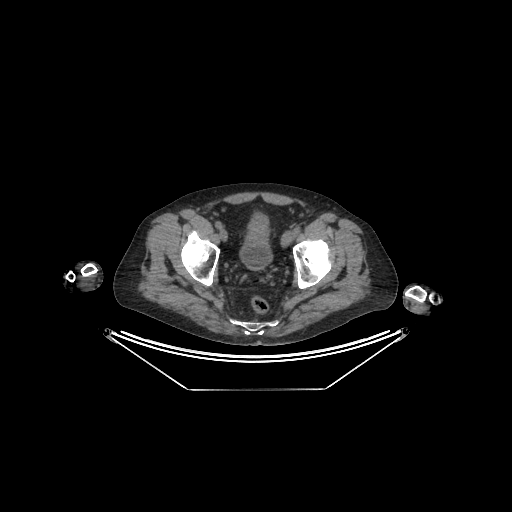 CT image.

urinary_bladder:
  - <bbox>239, 211, 272, 270</bbox>